Image width 240 mm | Slice 51/155
FLAIR MR image.
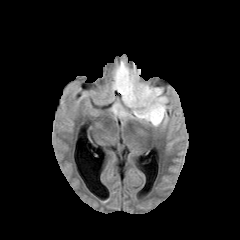
T1-weighted MR.
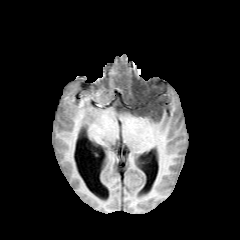
Post-contrast T1-weighted MRI.
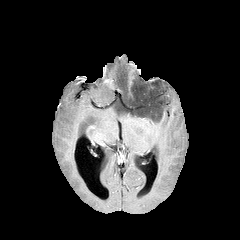
T2-weighted magnetic resonance.
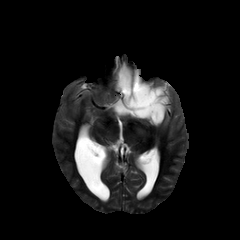
Non-enhancing tumor core: bounding box bbox(115, 67, 166, 122).
Edema: bounding box bbox(110, 59, 170, 128).